FLAIR magnetic resonance.
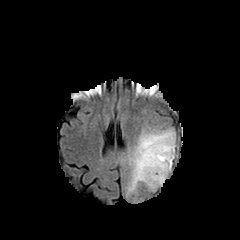
T1-weighted magnetic resonance.
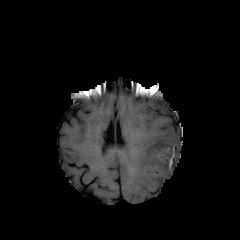
Post-contrast T1-weighted MR image.
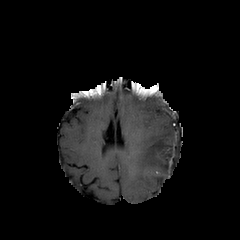
T2-weighted MR image.
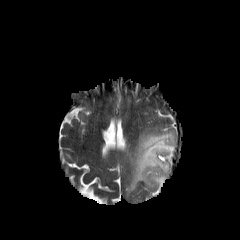
Brain
The edema appears at left=126, top=125, right=176, bottom=195.